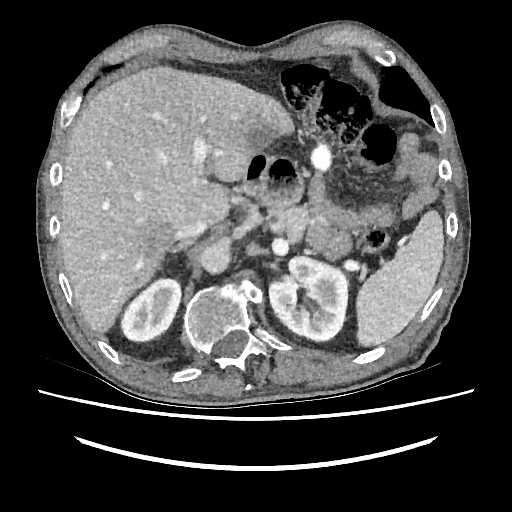 Image size 512x512, CT slice
Liver — region(60, 67, 293, 331).
Kidney — region(122, 279, 180, 340); region(269, 257, 347, 340).
Focal liver lesion — region(245, 121, 280, 151); region(141, 222, 169, 255).